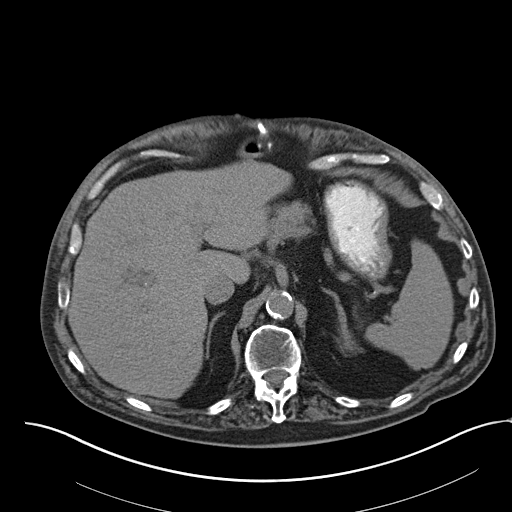

512x512, Computed tomography

spleen: bbox(366, 243, 452, 368)